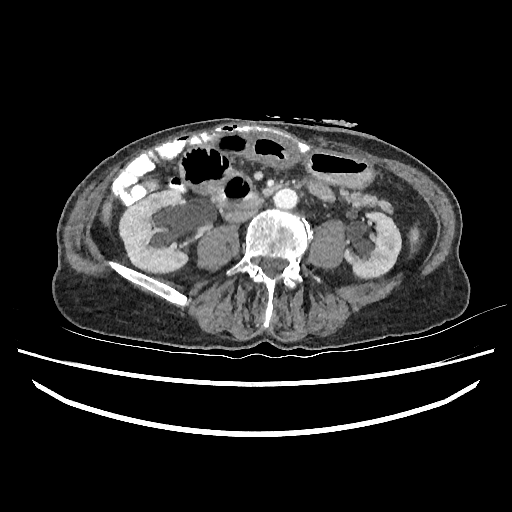 CT, Liver
2 kidney regions are bounded by rect(345, 213, 400, 276); rect(120, 190, 187, 272). The liver is at rect(102, 201, 110, 223).